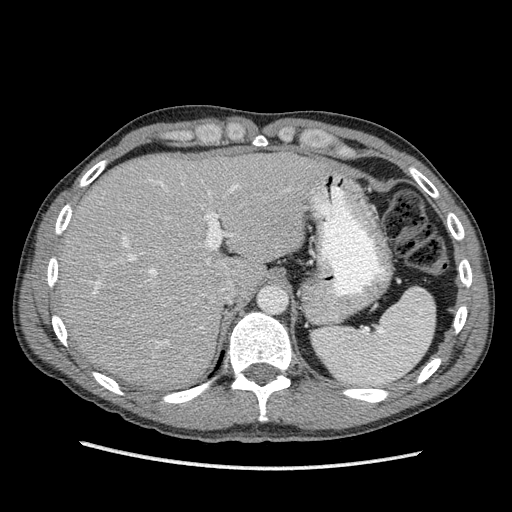

CT scan slice; 512x512 px
Liver — <bbox>56, 147, 327, 389</bbox>.